Slice 236/574. CT image. 512x512.
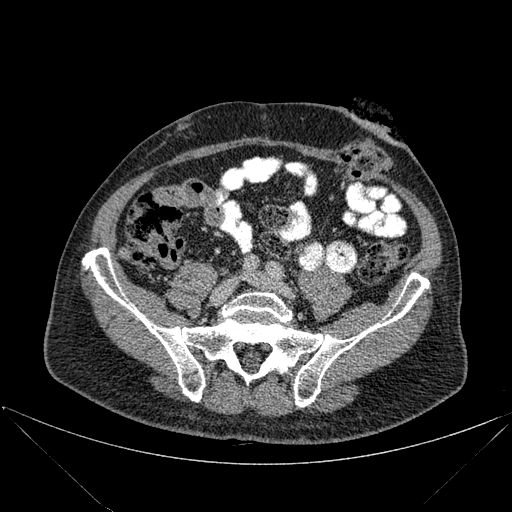
Segmented structures:
- bone: bbox=[82, 247, 429, 407]